FLAIR MR.
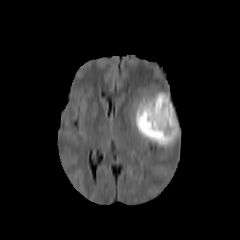
T1-weighted MR image.
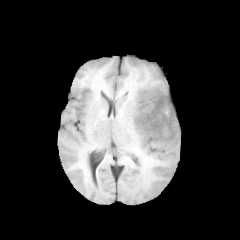
Post-contrast T1-weighted MR.
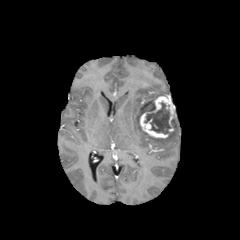
T2-weighted magnetic resonance.
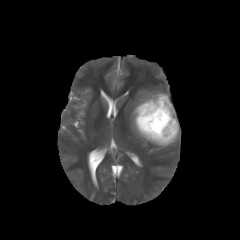
Head
2 non-enhancing tumor core regions are located at left=145, top=103, right=171, bottom=134; left=141, top=99, right=155, bottom=113. The enhancing tumor is located at left=139, top=95, right=175, bottom=138. The edema appears at left=127, top=92, right=179, bottom=148.